CT slice. Field of view 700x700 mm. 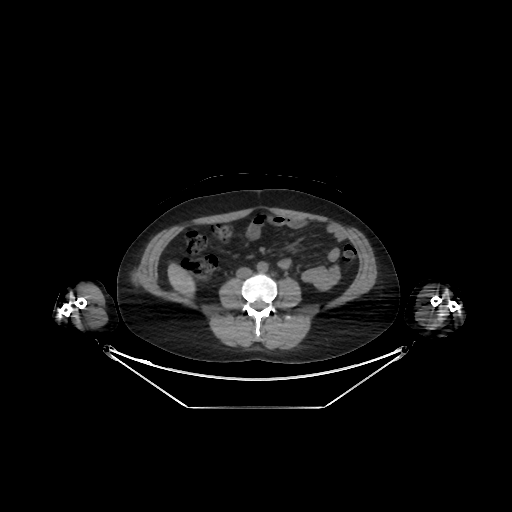
liver:
  - (left=168, top=264, right=194, bottom=297)